Image width 240 mm
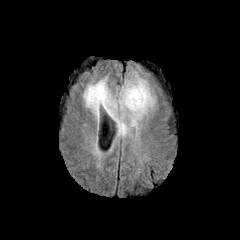
FLAIR MR.
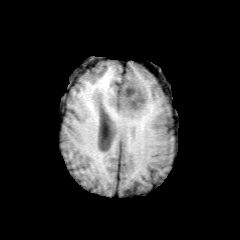
T1-weighted MR.
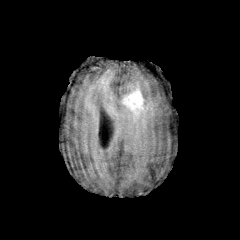
Post-contrast T1-weighted MR image of the same slice.
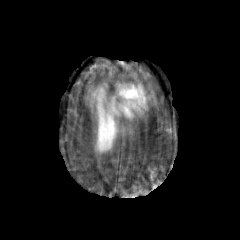
T2-weighted MRI.
enhancing tumor: bbox=[121, 83, 144, 116] | edema: bbox=[83, 72, 155, 136]